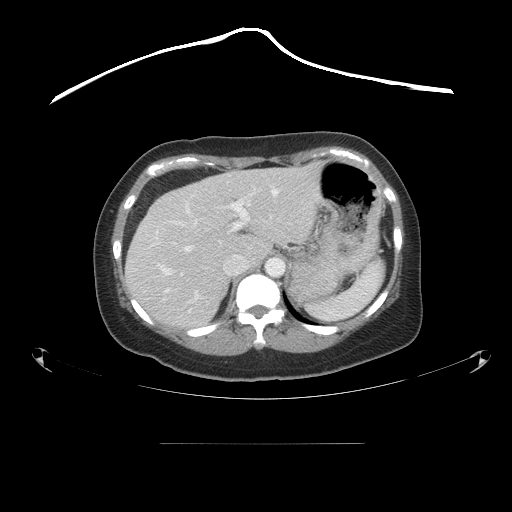 512x512. Liver. Computed tomography. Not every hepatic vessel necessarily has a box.
<segmentation partial="true">
  <hepatic_vessel shown="15" total="20">[164,289,168,292], [173,242,175,245], [171,221,184,226], [150,243,157,246], [218,241,221,245], [157,264,170,275], [189,291,199,302], [194,220,196,224], [185,246,191,251], [271,186,278,195], [186,202,190,214], [249,187,255,195], [223,255,248,274], [270,215,272,217], [223,200,250,233]</hepatic_vessel>
</segmentation>